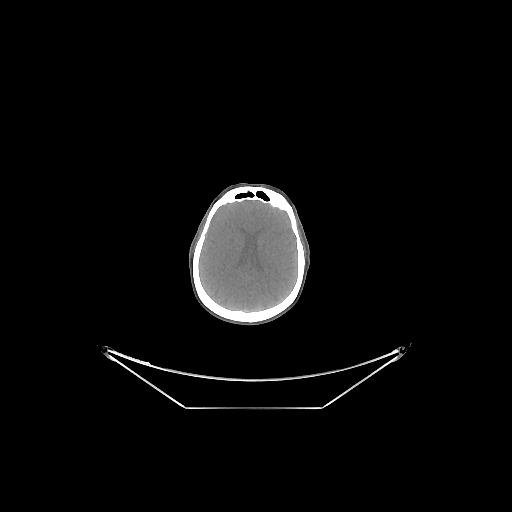

Brain, CT image

{"bone": ["<box>193,186,304,322</box>"], "brain": ["<box>198,200,297,312</box>"]}